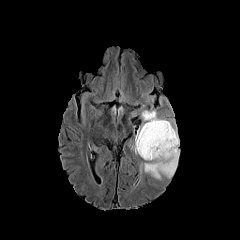
FLAIR MRI.
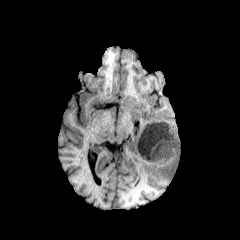
T1-weighted MR.
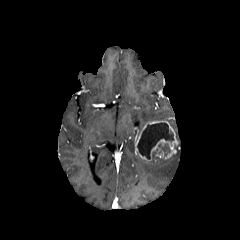
Post-contrast T1-weighted MR.
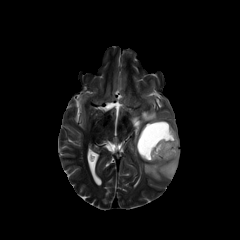
Same slice, T2-weighted magnetic resonance.
Head
Non-enhancing tumor core: 138:123:174:159, 160:146:170:154.
Enhancing tumor: 135:121:178:161.
Edema: 139:96:166:132, 139:118:179:180.